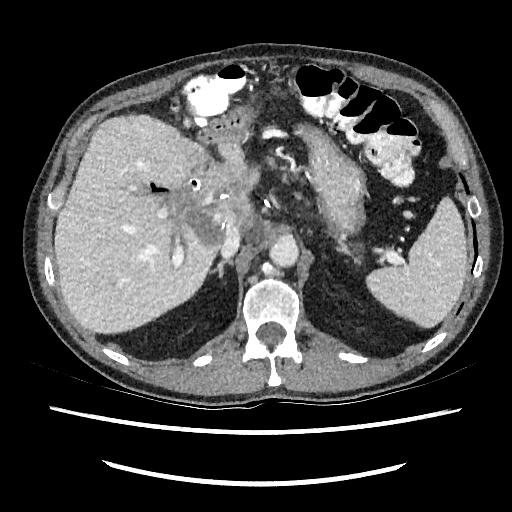 512x512 | Computed tomography
focal liver lesion: x1=158, y1=151, x2=253, y2=244 | liver: x1=218, y1=142, x2=258, y2=200; x1=54, y1=115, x2=219, y2=332; x1=190, y1=178, x2=200, y2=188